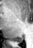
33x48 | MRI
posterior hippocampus: 11 38 22 42